FLAIR MRI.
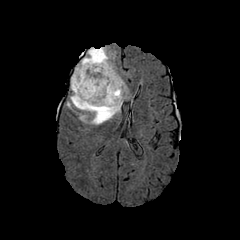
T1-weighted MR image.
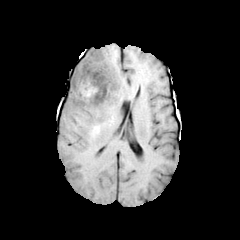
Post-contrast T1-weighted MR.
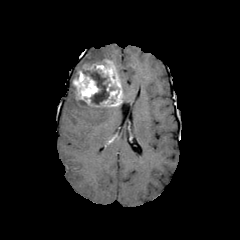
T2-weighted MR.
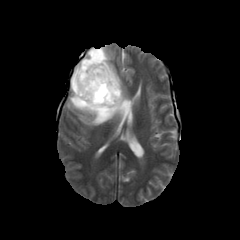
Head.
{"edema": ["x1=66 y1=85 x2=122 y2=125", "x1=85 y1=47 x2=111 y2=61"], "non-enhancing_tumor_core": ["x1=90 y1=72 x2=108 y2=104"], "enhancing_tumor": ["x1=71 y1=59 x2=122 y2=106"]}